FLAIR MR.
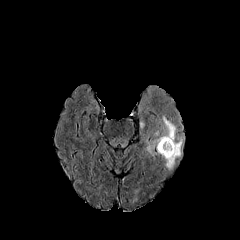
T1-weighted MRI.
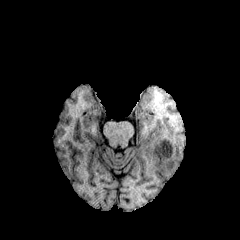
Post-contrast T1-weighted MR.
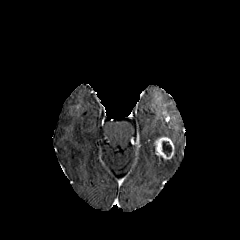
T2-weighted magnetic resonance.
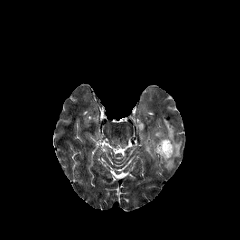
The enhancing tumor lies within box=[155, 136, 174, 159]. The non-enhancing tumor core is located at box=[162, 141, 171, 156]. The edema is located at box=[145, 114, 184, 170].